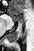

Magnetic resonance, Hippocampus

Segmented structures:
- posterior hippocampus: 6 22 22 42
- anterior hippocampus: 9 14 22 21